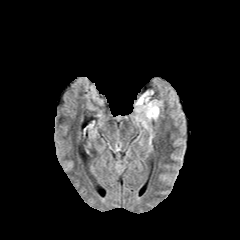
FLAIR MR.
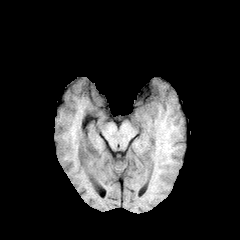
T1-weighted MR.
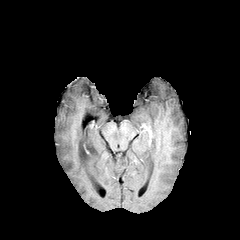
Post-contrast T1-weighted MR of the same slice.
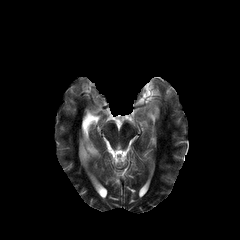
T2-weighted magnetic resonance of the same slice.
Head. Image size 240x240.
The edema is bounded by (left=134, top=90, right=160, bottom=128).